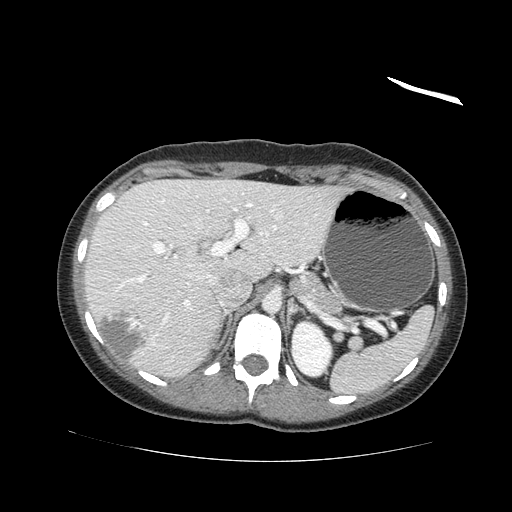 Abdomen. CT image. 512x512. Annotated regions:
* pancreas: [291, 271, 344, 315]